Abdomen | Computed tomography 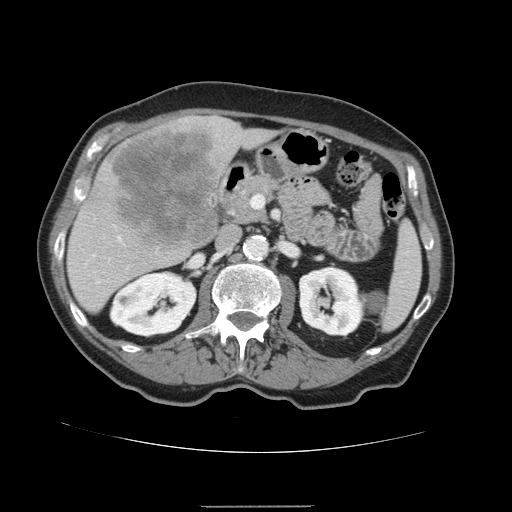

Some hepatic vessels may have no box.
Segmented structures:
- liver tumor: (x1=112, y1=130, x2=219, y2=247)
- hepatic vessel: (x1=119, y1=236, x2=120, y2=239), (x1=252, y1=197, x2=254, y2=206)